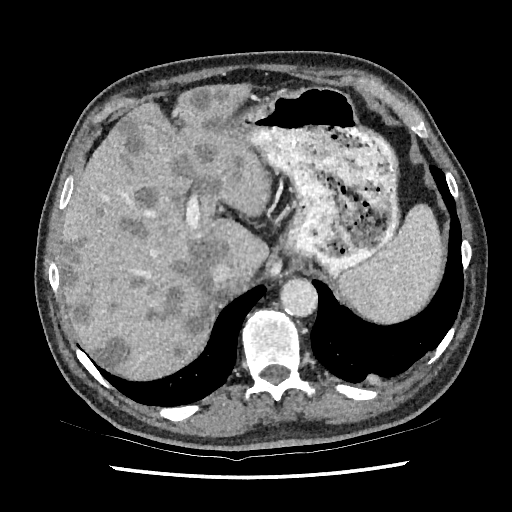 Abdomen. CT slice.
2 liver regions are located at 211 308 215 325, 60 84 268 379. The top 15 focal liver lesion regions (of 17) appear at 226 154 245 180, 118 117 144 156, 61 235 89 290, 202 115 230 132, 119 215 150 239, 135 186 157 208, 71 301 92 322, 191 143 219 162, 90 337 131 369, 97 201 111 219, 168 153 223 200, 168 186 183 203, 146 228 232 335, 128 278 150 290, 187 89 230 112.